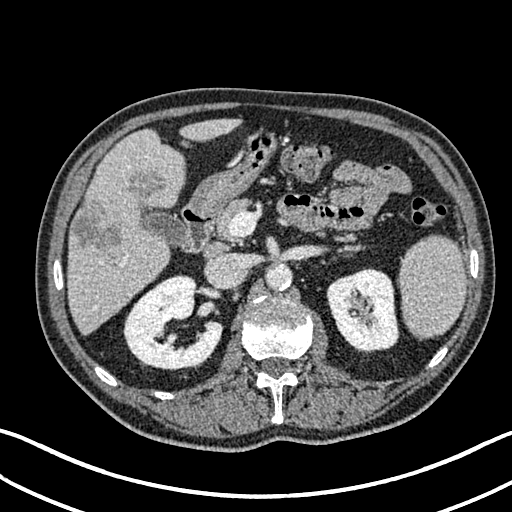

Image size 512x512. Computed tomography. Abdomen. Liver at [181,119,240,140], [68,129,184,333].
Focal liver lesion at [128,171,164,198], [72,202,122,250].
Kidney at [124,276,221,368], [328,270,397,350].